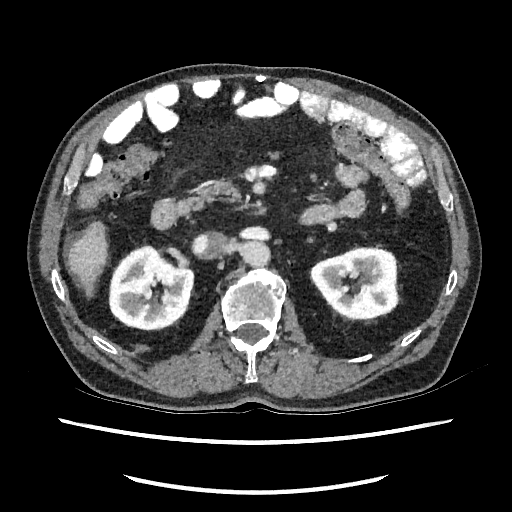
Computed tomography
Liver: [x1=69, y1=223, x2=106, y2=288].
Kidney: [x1=310, y1=247, x2=398, y2=319], [x1=109, y1=246, x2=193, y2=329].